FLAIR MR.
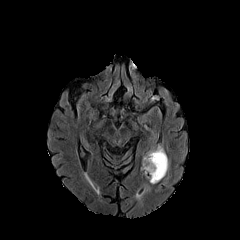
T1-weighted MR.
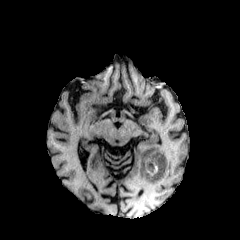
Post-contrast T1-weighted MR.
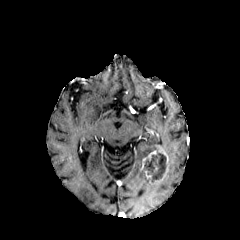
T2-weighted MRI.
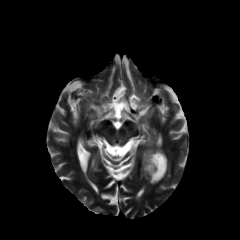
Enhancing tumor at bbox(142, 150, 157, 179); bbox(157, 146, 169, 165).
Non-enhancing tumor core at bbox(145, 152, 166, 181).